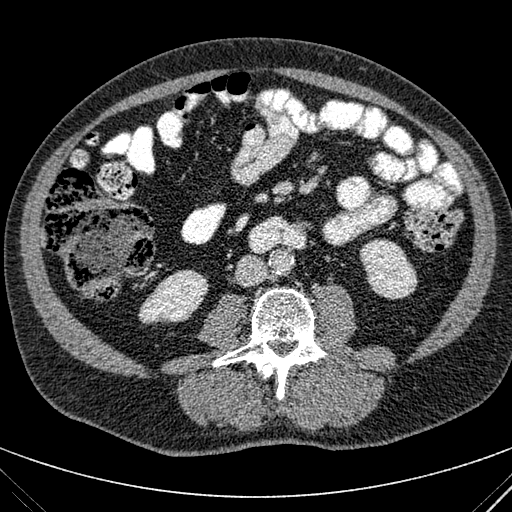 Computed tomography
2 kidney regions are bounded by [x1=139, y1=270, x2=207, y2=322], [x1=360, y1=240, x2=416, y2=298]. The liver lies within [x1=40, y1=226, x2=44, y2=247].